CT image; 512x512

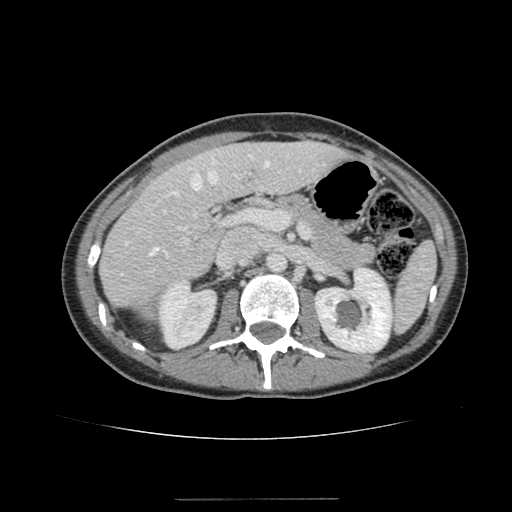
Liver: <bbox>98, 140, 348, 312</bbox>.
Kidney: <bbox>315, 268, 392, 352</bbox>, <bbox>160, 280, 215, 348</bbox>.